512x512 px | CT slice | Slice 75 of 105 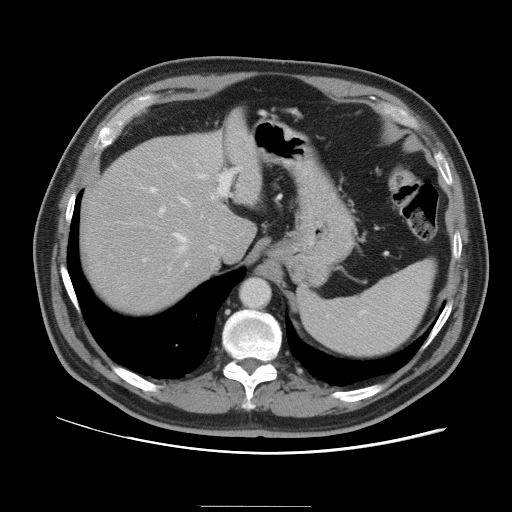 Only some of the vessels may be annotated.
[15/18] hepatic vessel: rect(167, 156, 168, 158); rect(210, 246, 215, 249); rect(181, 198, 190, 207); rect(196, 173, 207, 177); rect(209, 226, 212, 232); rect(159, 207, 164, 215); rect(212, 194, 215, 198); rect(197, 165, 199, 166); rect(149, 187, 155, 192); rect(184, 262, 187, 266); rect(174, 232, 187, 251); rect(238, 185, 240, 186); rect(240, 167, 241, 169); rect(143, 258, 147, 261); rect(172, 161, 176, 166)